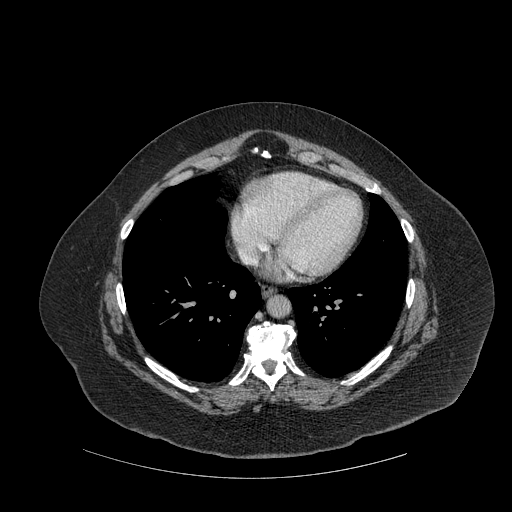

CT. 512x512 px.
7 bone regions appear at (x1=401, y1=219, x2=413, y2=241), (x1=342, y1=346, x2=391, y2=384), (x1=229, y1=322, x2=303, y2=390), (x1=121, y1=219, x2=132, y2=238), (x1=145, y1=358, x2=197, y2=391), (x1=116, y1=284, x2=125, y2=313), (x1=406, y1=279, x2=414, y2=306). 2 lung regions appear at (x1=123, y1=173, x2=260, y2=382), (x1=287, y1=194, x2=406, y2=377).